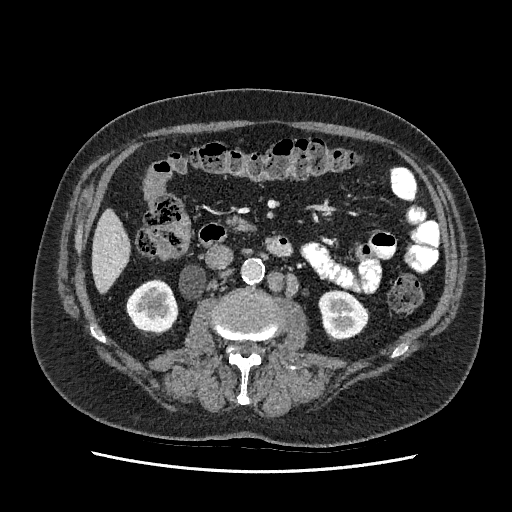
CT slice
Kidney = x1=319 y1=291 x2=367 y2=338, x1=127 y1=281 x2=176 y2=331.
Liver = x1=93 y1=210 x2=129 y2=291.